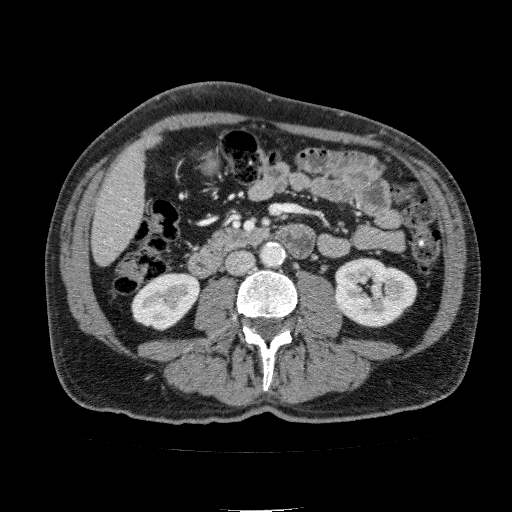

Computed tomography, Liver
The liver is at left=92, top=132, right=161, bottom=267. 2 kidney regions appear at left=336, top=259, right=415, bottom=325; left=132, top=274, right=198, bottom=328.